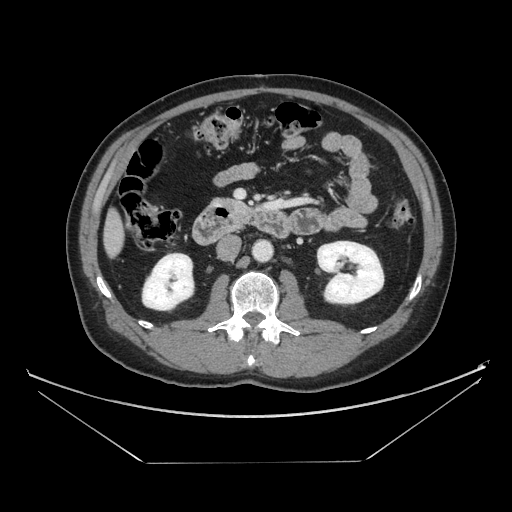
CT image. Abdomen.
Findings:
- pancreas: [229, 201, 252, 227]
- pancreatic tumor: [233, 201, 248, 217]